FLAIR MR.
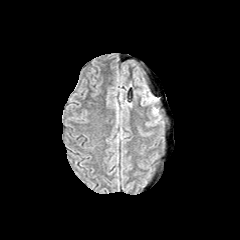
T1-weighted MRI.
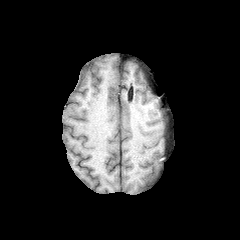
Post-contrast T1-weighted MRI.
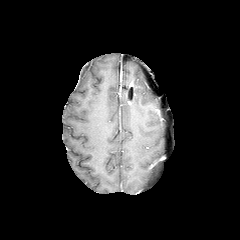
T2-weighted magnetic resonance.
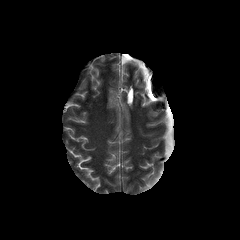
The edema is located at [137,89,151,104].